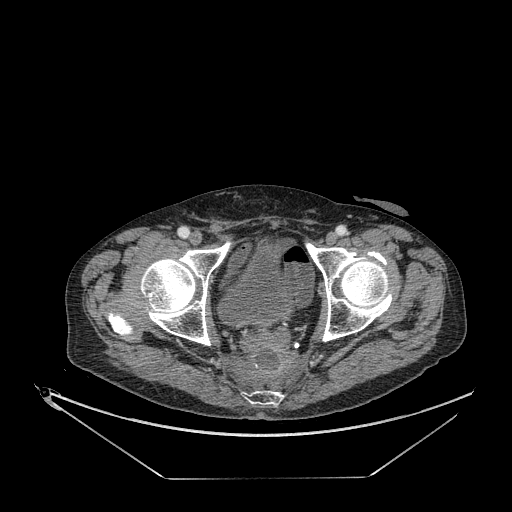 Lower abdomen | CT scan slice
Urinary bladder = (left=217, top=239, right=299, bottom=325).